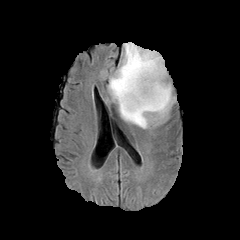
FLAIR magnetic resonance.
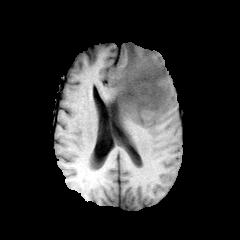
T1-weighted MR of the same slice.
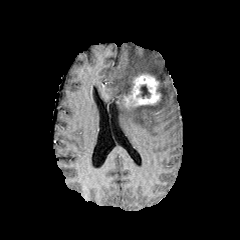
Post-contrast T1-weighted MR.
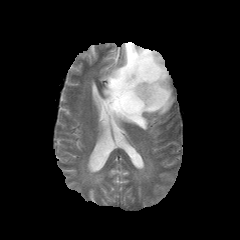
Same slice, T2-weighted magnetic resonance.
Head, 240x240 px
Annotated regions:
* edema: l=105, t=42, r=174, b=129
* enhancing tumor: l=121, t=74, r=161, b=110
* non-enhancing tumor core: l=140, t=85, r=150, b=97